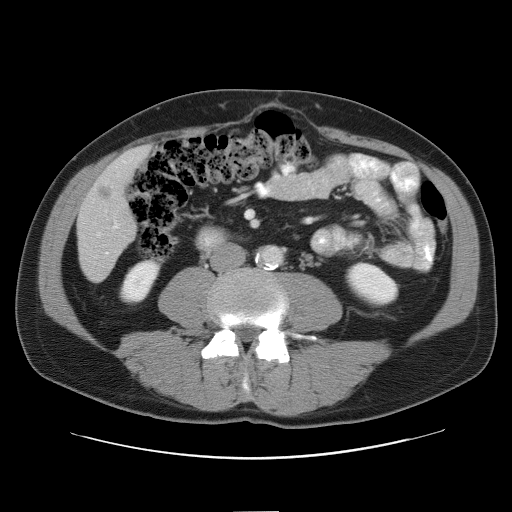 Image size 512x512. CT image. Abdomen. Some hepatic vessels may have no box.
2 hepatic vessel regions are bounded by 114, 220, 118, 228; 97, 233, 100, 236. The liver tumor is at 98, 188, 111, 200.